Head, Image size 240x240, Slice 111 of 155
FLAIR MR.
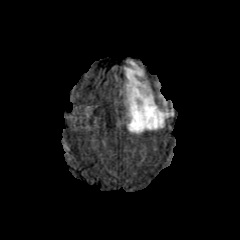
T1-weighted magnetic resonance.
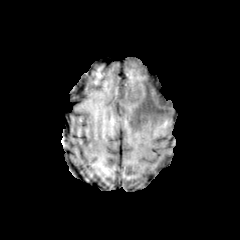
Post-contrast T1-weighted MRI.
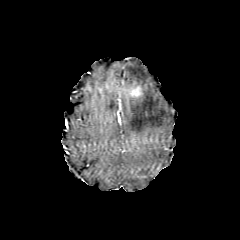
T2-weighted magnetic resonance.
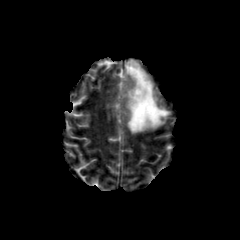
The enhancing tumor is bounded by (left=127, top=85, right=140, bottom=96). The edema lies within (left=124, top=60, right=171, bottom=133).